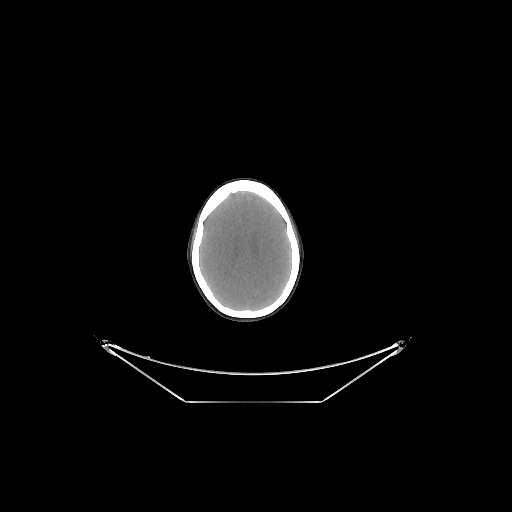
CT image. Brain. The brain appears at rect(199, 191, 291, 310).